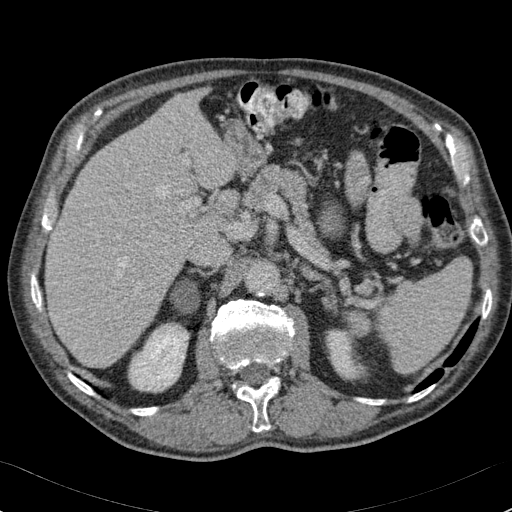 Liver, CT slice
Kidney: bounding box box=[327, 331, 362, 377]; box=[130, 324, 187, 390].
Liver: bounding box box=[221, 191, 236, 205]; box=[46, 93, 234, 367].